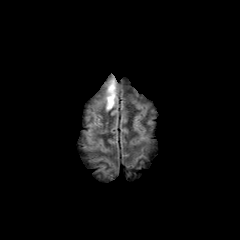
FLAIR magnetic resonance.
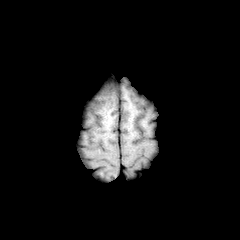
Same slice, T1-weighted MR.
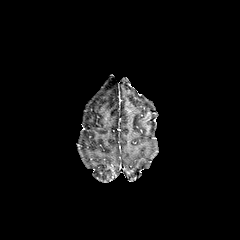
Post-contrast T1-weighted MR of the same slice.
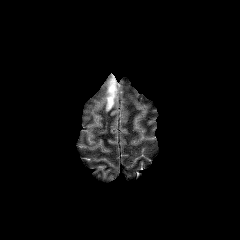
T2-weighted MR image.
240x240 px.
The edema lies within <box>104,75,118,110</box>.